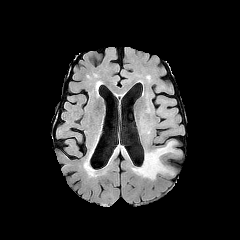
FLAIR MR.
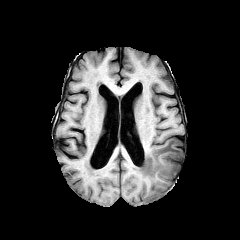
T1-weighted MR of the same slice.
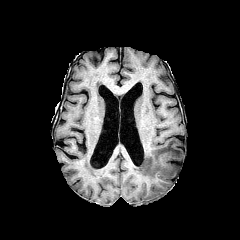
Same slice, post-contrast T1-weighted MR.
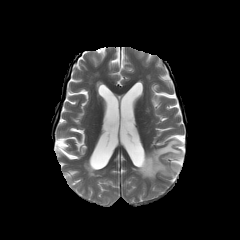
T2-weighted MR image.
Brain.
Edema — left=131, top=140, right=180, bottom=179.